Thorax, Computed tomography 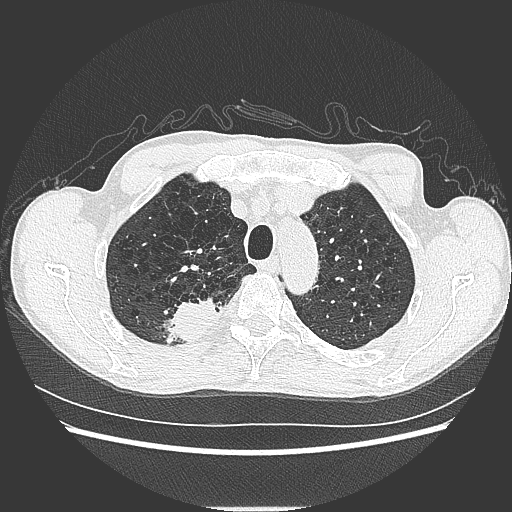
* lung tumor: 159:295:227:346